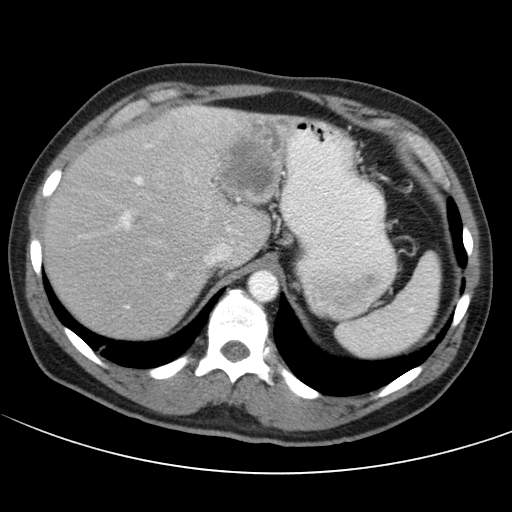

Abdomen, CT slice
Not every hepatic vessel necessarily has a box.
Hepatic vessel = (x1=135, y1=177, x2=141, y2=183), (x1=121, y1=213, x2=128, y2=226).
Liver tumor = (x1=216, y1=119, x2=288, y2=194).